Slice index 105. 240x240.
FLAIR magnetic resonance.
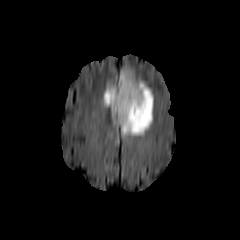
T1-weighted MR image.
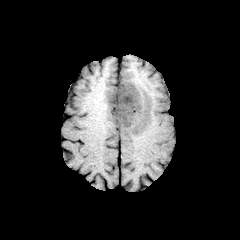
Post-contrast T1-weighted magnetic resonance.
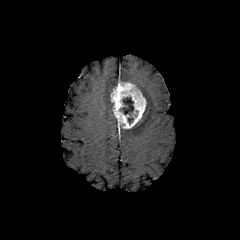
T2-weighted MR image.
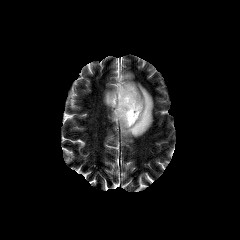
Edema at (103,84,114,109), (120,70,153,137).
Non-enhancing tumor core at (121,97,133,123).
Enhancing tumor at (110,78,146,128).